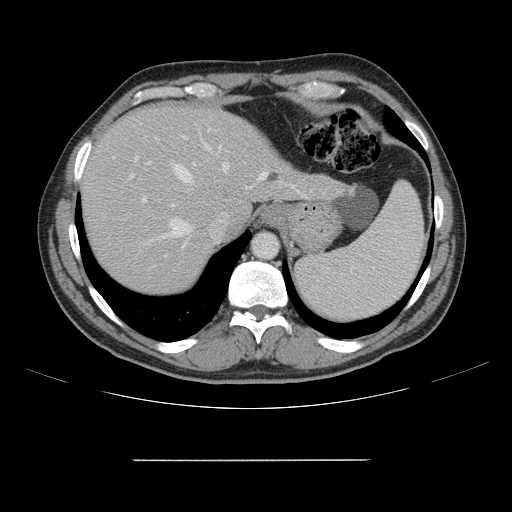 Computed tomography. Abdomen.

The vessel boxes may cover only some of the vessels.
{
  "partial": true,
  "hepatic_vessel": {
    "n_total": 18,
    "boxes": [
      "left=143, top=198, right=145, bottom=201",
      "left=146, top=162, right=149, bottom=164",
      "left=182, top=239, right=189, bottom=247",
      "left=286, top=184, right=302, bottom=194",
      "left=207, top=128, right=209, bottom=131",
      "left=130, top=175, right=132, bottom=177",
      "left=205, top=144, right=209, bottom=150",
      "left=175, top=165, right=192, bottom=183",
      "left=222, top=164, right=227, bottom=171",
      "left=135, top=156, right=137, bottom=159",
      "left=259, top=173, right=266, bottom=179",
      "left=218, top=147, right=220, bottom=151",
      "left=246, top=186, right=251, bottom=188",
      "left=171, top=219, right=192, bottom=236",
      "left=183, top=136, right=185, bottom=138"
    ]
  },
  "liver_tumor": [
    "left=269, top=174, right=278, bottom=182"
  ]
}